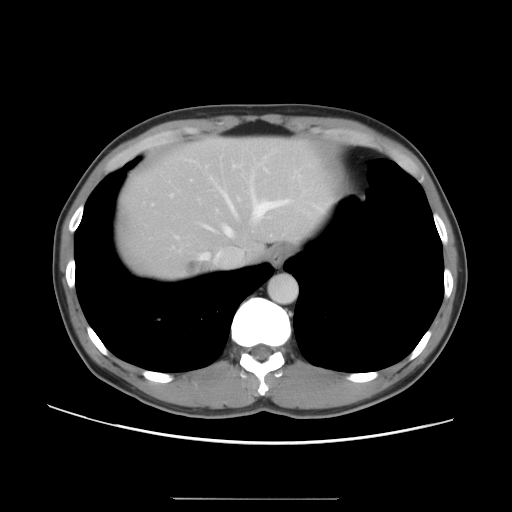
CT

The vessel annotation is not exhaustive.
Hepatic vessel — 238, 197, 240, 199; 252, 228, 254, 231; 299, 202, 328, 219; 240, 251, 243, 256; 210, 177, 237, 216; 217, 209, 218, 211; 176, 236, 178, 239; 294, 171, 309, 196; 203, 224, 213, 230; 171, 194, 173, 196; 271, 199, 292, 206; 199, 250, 223, 263; 257, 150, 276, 171; 250, 174, 267, 224; 222, 224, 234, 237.
Liver tumor — 185, 263, 197, 276.